Image width 240 mm; Brain
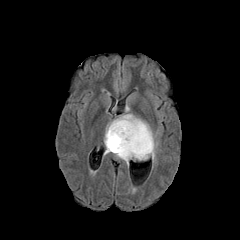
FLAIR MRI.
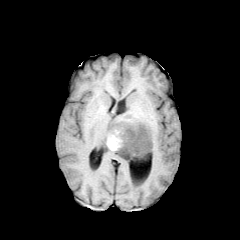
T1-weighted MR image.
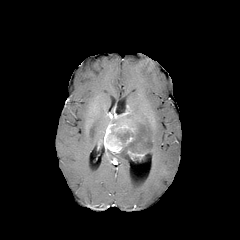
Post-contrast T1-weighted MRI.
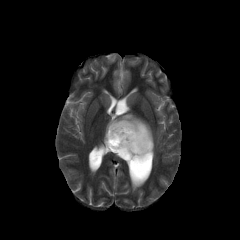
Same slice, T2-weighted MR image.
Edema = [114,154,128,167], [108,99,158,163].
Non-enhancing tumor core = [116,124,151,161].
Enhancing tumor = [127,150,145,159], [104,117,136,154].